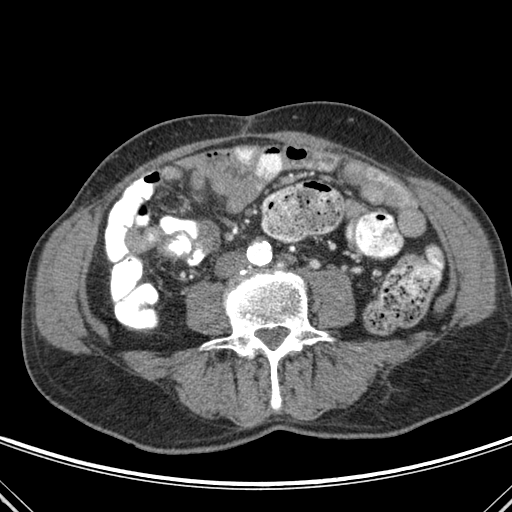
Image size 512x512. Computed tomography. bone:
  - x1=202 y1=271 x2=332 y2=409